FLAIR MR.
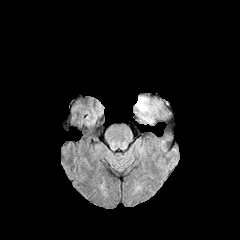
T1-weighted magnetic resonance.
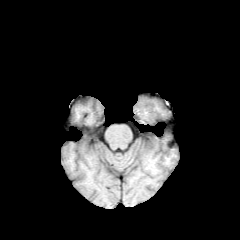
Post-contrast T1-weighted MR image.
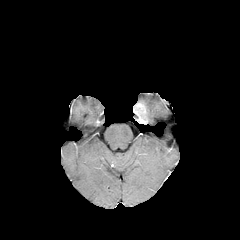
T2-weighted MRI.
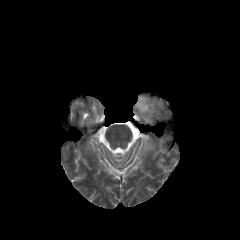
Enhancing tumor = (left=136, top=103, right=146, bottom=123).
Non-enhancing tumor core = (left=138, top=100, right=150, bottom=122).
Edema = (left=137, top=95, right=162, bottom=124).